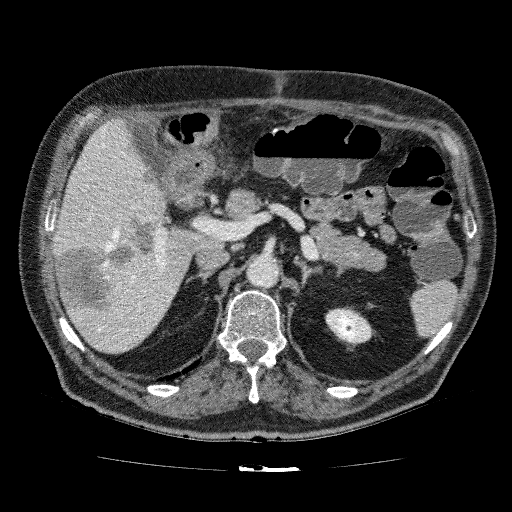

Liver. Computed tomography. Liver: bounding box <box>51,117,225,354</box>.
Focal liver lesion: bounding box <box>139,168,157,186</box>, <box>51,213,156,314</box>.
Kidney: bounding box <box>326,308,371,343</box>.